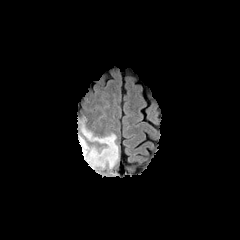
FLAIR MRI.
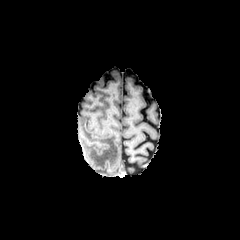
Same slice, T1-weighted MRI.
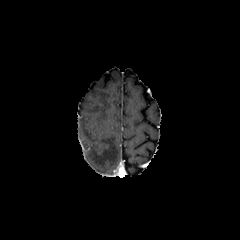
Post-contrast T1-weighted MR image.
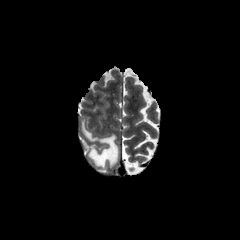
Same slice, T2-weighted MRI.
Brain
The edema appears at <box>90,134,118,166</box>.